CT slice

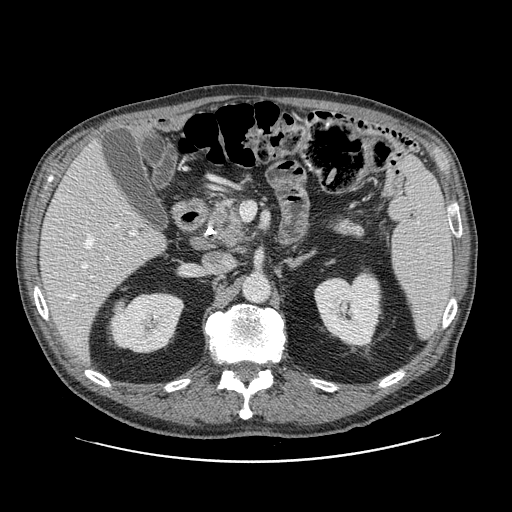 • pancreas: box(334, 220, 363, 236); box(211, 198, 243, 248)
• pancreatic tumor: box(221, 228, 237, 245)